FLAIR MR image.
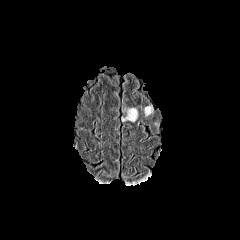
T1-weighted MR.
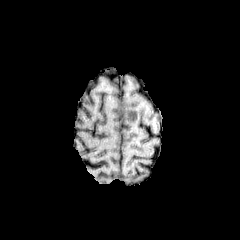
Post-contrast T1-weighted MRI.
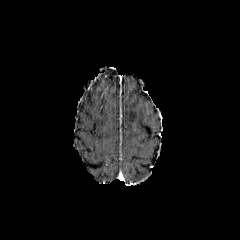
T2-weighted MR.
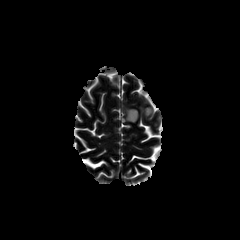
240x240
Edema at x1=122, y1=107, x2=138, y2=121.